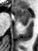
Medial temporal lobe; MR image
anterior hippocampus: {"x1": 12, "y1": 6, "x2": 30, "y2": 22} | posterior hippocampus: {"x1": 22, "y1": 23, "x2": 27, "y2": 25}